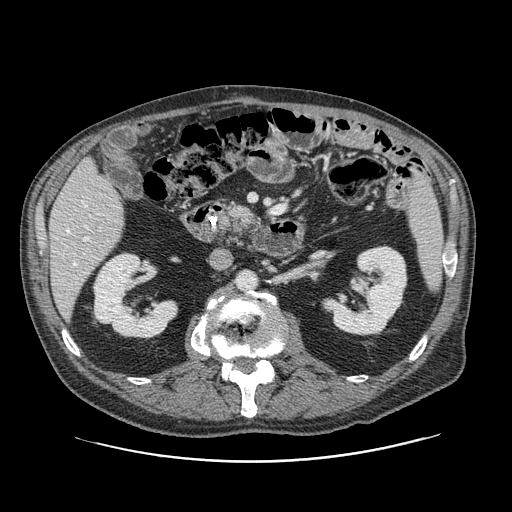
CT slice.

Pancreas: left=221, top=203, right=251, bottom=231.